Image size 512x512 | Abdomen | Slice index 20 | CT

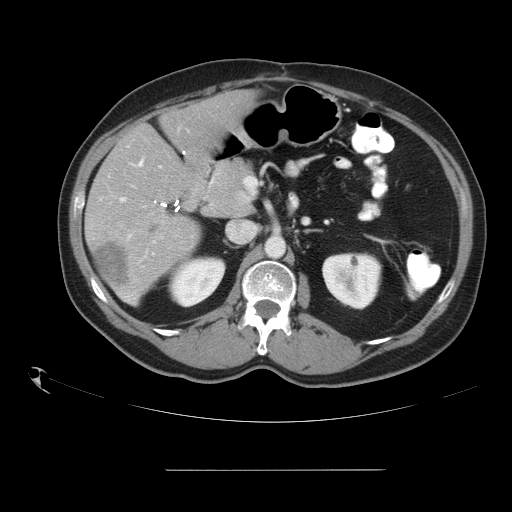 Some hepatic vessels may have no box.
2 hepatic vessel regions are located at left=120, top=197, right=125, bottom=201; left=139, top=159, right=143, bottom=165. 2 liver tumor regions are located at left=95, top=244, right=128, bottom=287; left=151, top=225, right=159, bottom=234.